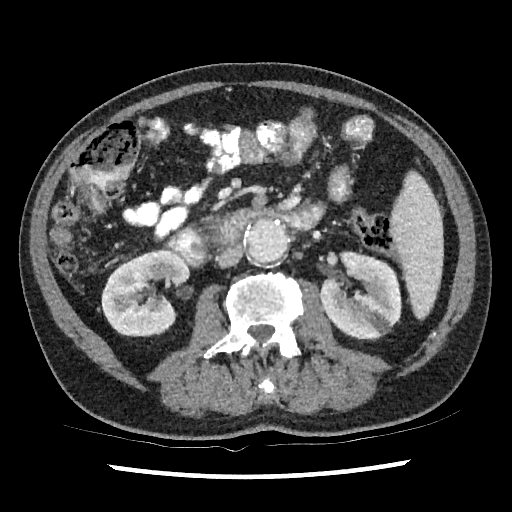
512x512; CT scan slice
3 kidney regions are bounded by bbox(102, 250, 188, 335); bbox(327, 253, 336, 264); bbox(320, 252, 400, 338).